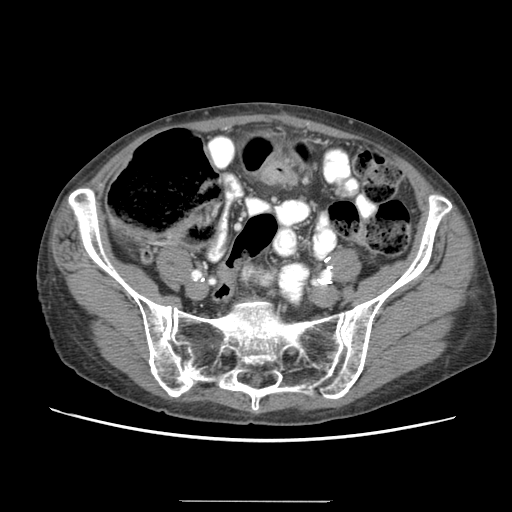 CT image
Colon tumor: <box>260,160,297,185</box>.